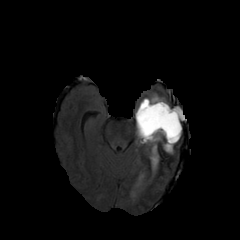
FLAIR MR image.
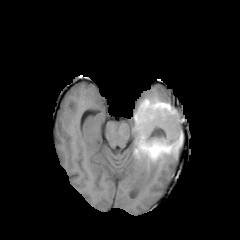
T1-weighted MR image.
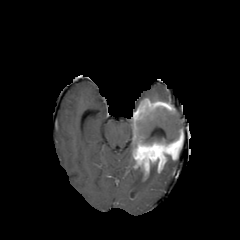
Post-contrast T1-weighted magnetic resonance of the same slice.
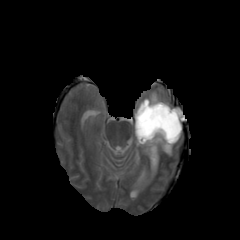
T2-weighted MR of the same slice.
240x240 px.
{
  "edema": [
    "(148, 94, 166, 101)",
    "(174, 106, 185, 126)"
  ],
  "enhancing_tumor": [
    "(132, 99, 175, 133)",
    "(133, 129, 181, 174)"
  ],
  "non-enhancing_tumor_core": [
    "(134, 156, 146, 167)",
    "(137, 109, 181, 145)"
  ]
}